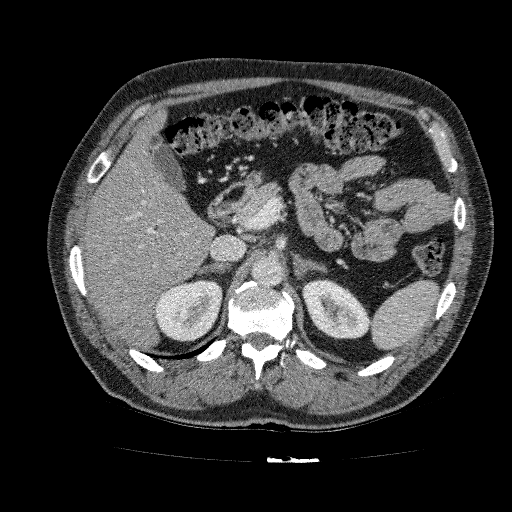
CT
{
  "kidney": [
    "[155,281,221,340]",
    "[303,281,369,337]"
  ],
  "liver": [
    "[82,109,216,348]"
  ]
}